CT slice, Slice 37 of 81

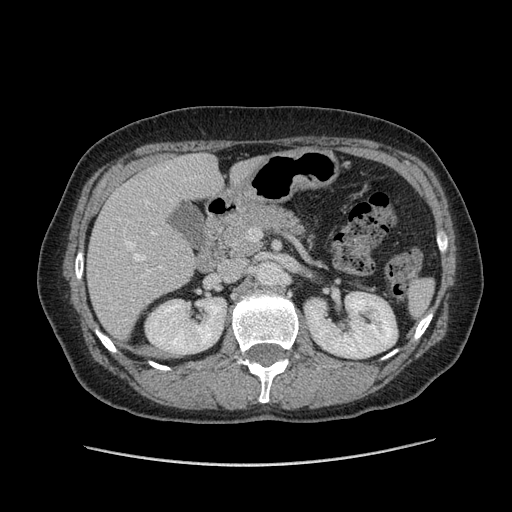

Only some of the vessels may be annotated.
Hepatic vessel: bounding box x1=151, y1=233, x2=153, y2=234.